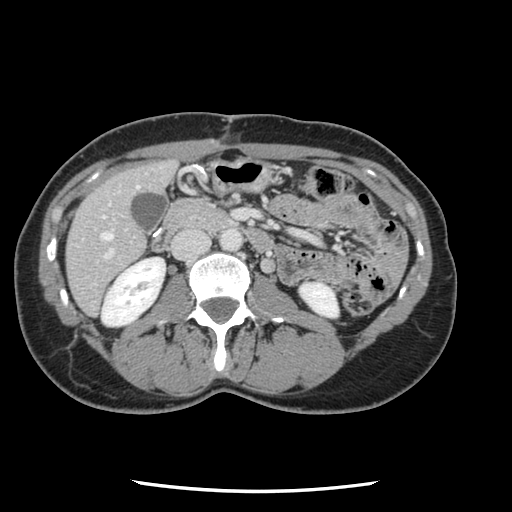 CT slice

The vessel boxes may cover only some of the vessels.
hepatic vessel: region(104, 249, 112, 257); region(101, 232, 111, 239); region(136, 185, 138, 187)